FLAIR magnetic resonance.
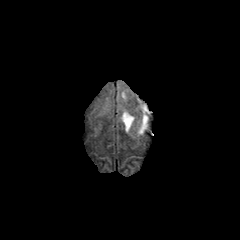
T1-weighted MR image.
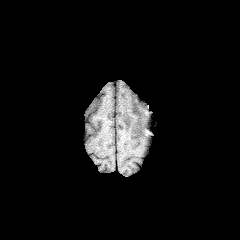
Post-contrast T1-weighted MR.
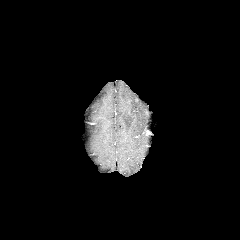
T2-weighted MRI.
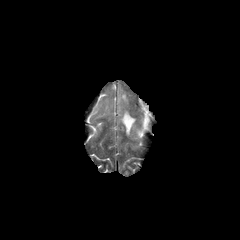
240x240
{"edema": ["119, 102, 150, 136"]}